FLAIR magnetic resonance.
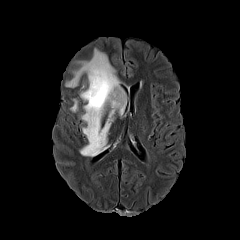
T1-weighted MR.
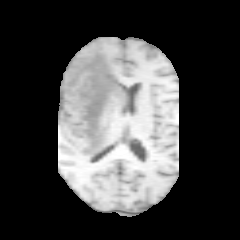
Post-contrast T1-weighted magnetic resonance.
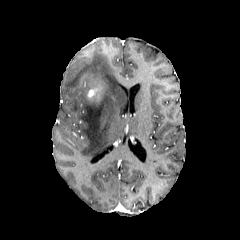
T2-weighted MR.
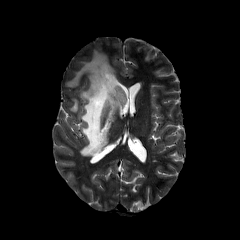
Image size 240x240
Enhancing tumor: <box>78,78,90,93</box>.
Edema: <box>65,48,125,156</box>, <box>69,99,78,112</box>.
Non-enhancing tumor core: <box>87,82,100,99</box>.